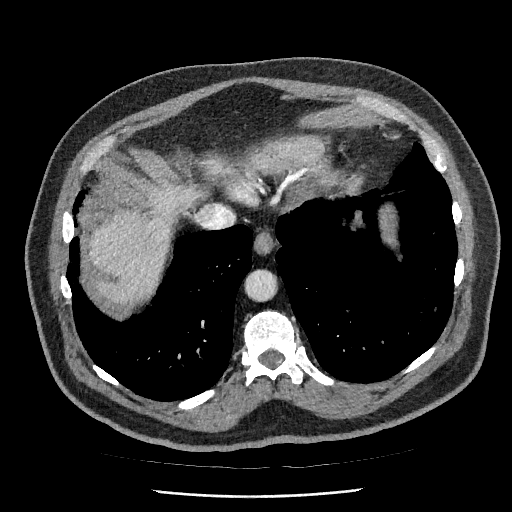
Liver. CT scan slice. 512x512. liver:
  - 89, 183, 205, 302
  - 203, 157, 233, 176